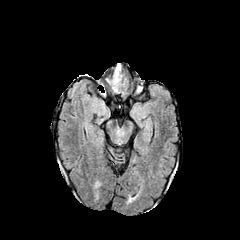
FLAIR MRI.
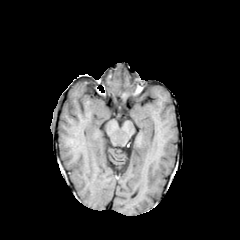
T1-weighted MRI.
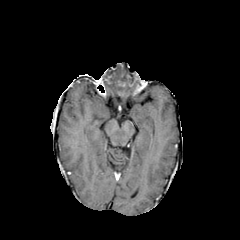
Same slice, post-contrast T1-weighted MR.
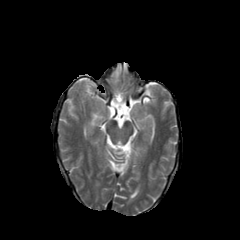
T2-weighted MR image.
Brain
Edema = bbox=[109, 64, 124, 92].